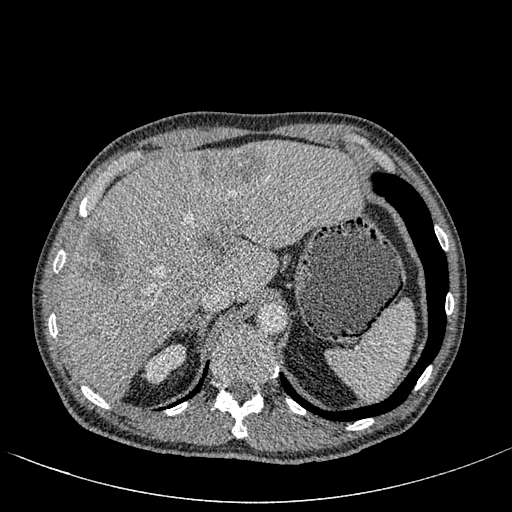
CT image
Focal liver lesion at box(200, 221, 240, 263); box(201, 148, 264, 186); box(170, 162, 177, 170); box(80, 229, 126, 286).
Kidney at box(144, 344, 185, 383).
Liver at box(58, 140, 363, 398).